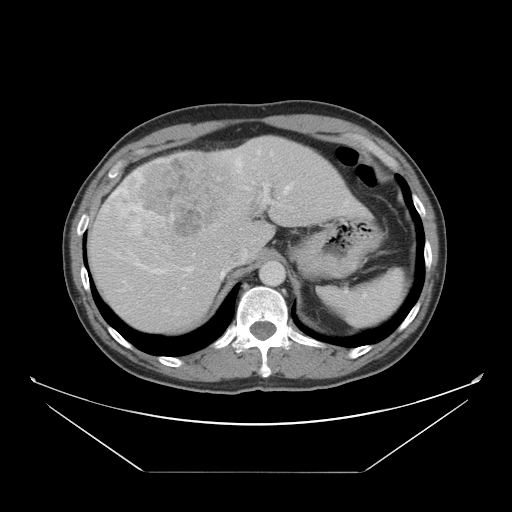 CT scan slice; Abdomen
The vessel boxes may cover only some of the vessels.
Hepatic vessel = box(135, 261, 146, 268); box(122, 280, 125, 282); box(182, 287, 184, 289); box(236, 161, 237, 163); box(283, 182, 292, 194); box(211, 224, 220, 230); box(238, 171, 240, 172); box(151, 268, 166, 274); box(238, 186, 249, 190); box(193, 253, 194, 255); box(182, 267, 192, 271); box(263, 183, 268, 201); box(344, 199, 348, 206); box(278, 197, 279, 198); box(175, 266, 176, 268).
Liver tumor = box(143, 154, 234, 237).